CT

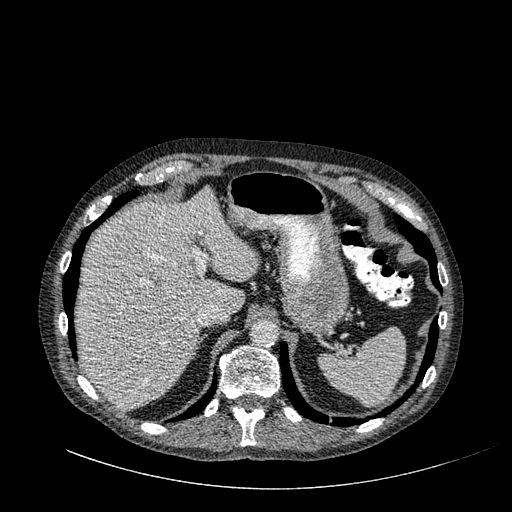 liver: <box>77,186,257,410</box> | focal liver lesion: <box>119,233,129,242</box>